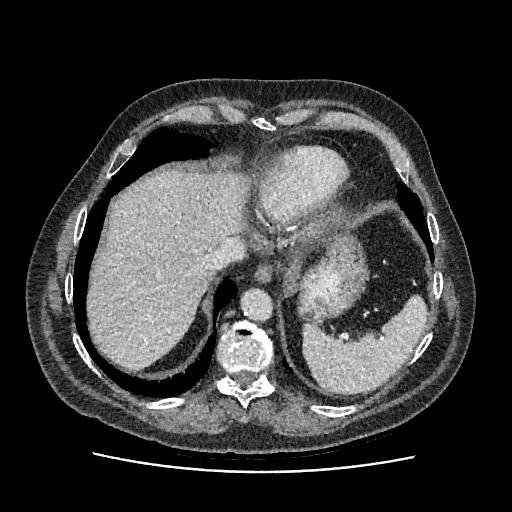
512x512, CT scan slice
<segmentation>
  <liver>(87,172,249,368)</liver>
</segmentation>